CT image | Image size 512x512
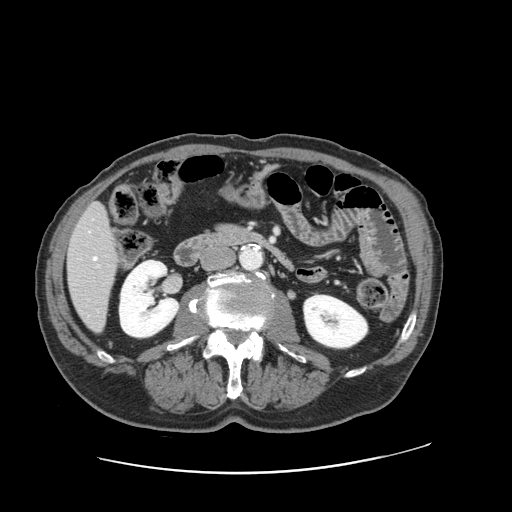

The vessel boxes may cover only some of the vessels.
Hepatic vessel: bounding box bbox(93, 257, 96, 260).